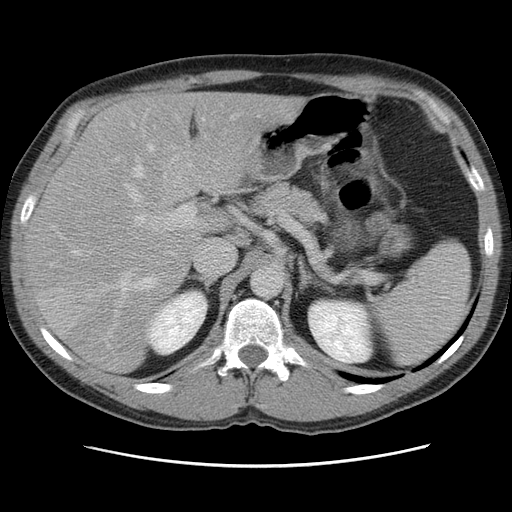
Liver; CT slice
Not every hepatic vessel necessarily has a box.
The largest 15 hepatic vessel regions (of 27) appear at bbox=[116, 157, 119, 161]; bbox=[73, 250, 81, 255]; bbox=[105, 285, 115, 290]; bbox=[129, 189, 139, 201]; bbox=[135, 276, 157, 290]; bbox=[134, 165, 143, 177]; bbox=[125, 184, 128, 187]; bbox=[230, 115, 236, 119]; bbox=[148, 144, 153, 151]; bbox=[214, 182, 216, 185]; bbox=[136, 157, 139, 162]; bbox=[215, 161, 217, 164]; bbox=[121, 273, 133, 291]; bbox=[136, 217, 141, 225]; bbox=[164, 174, 165, 178]. 2 liver tumor regions appear at bbox=[39, 289, 92, 334]; bbox=[117, 110, 130, 124].